Head, Field of view 240x240 mm
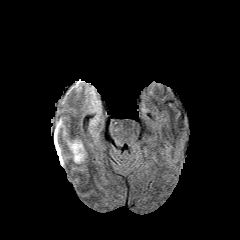
FLAIR MRI.
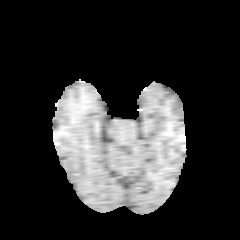
T1-weighted MR.
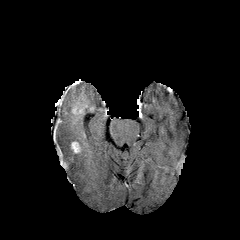
Same slice, post-contrast T1-weighted magnetic resonance.
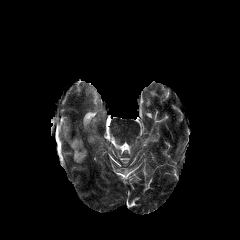
T2-weighted MR.
enhancing_tumor:
  - bbox=[71, 142, 79, 152]
edema:
  - bbox=[59, 138, 86, 166]